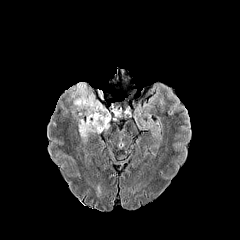
FLAIR MR.
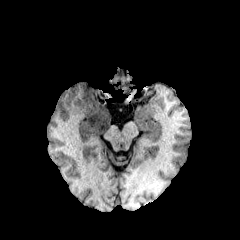
T1-weighted MRI of the same slice.
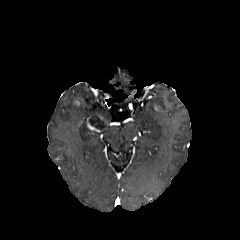
Post-contrast T1-weighted MR.
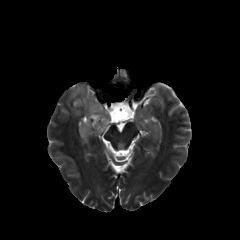
T2-weighted magnetic resonance.
Brain
Edema: box(78, 122, 97, 145); box(70, 84, 108, 122).
Enhancing tumor: box(87, 122, 100, 132).
Non-enhancing tumor core: box(88, 111, 109, 131).